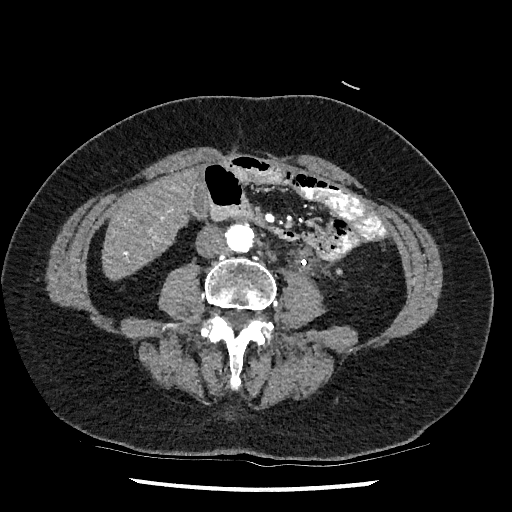

512x512 px | CT image
Liver — 101, 168, 197, 279.